Head.
FLAIR magnetic resonance.
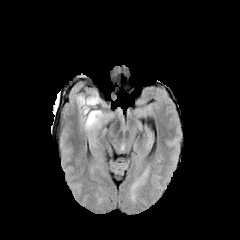
T1-weighted MRI.
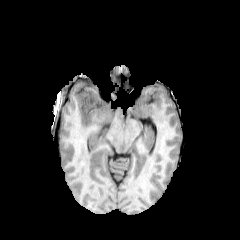
Post-contrast T1-weighted MR.
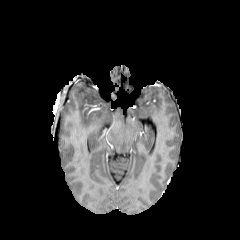
T2-weighted MR image.
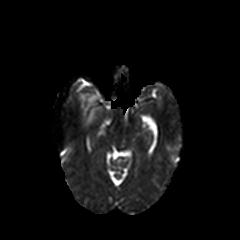
The edema is bounded by [77, 90, 103, 129].